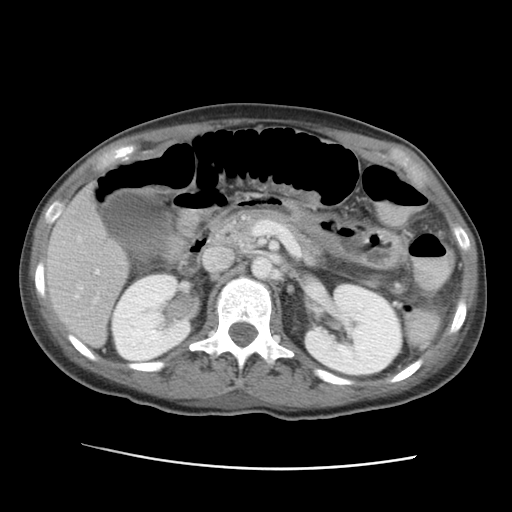
CT slice
2 kidney regions appear at box(305, 284, 401, 374); box(112, 275, 189, 360). The liver lies within box(46, 184, 127, 346).